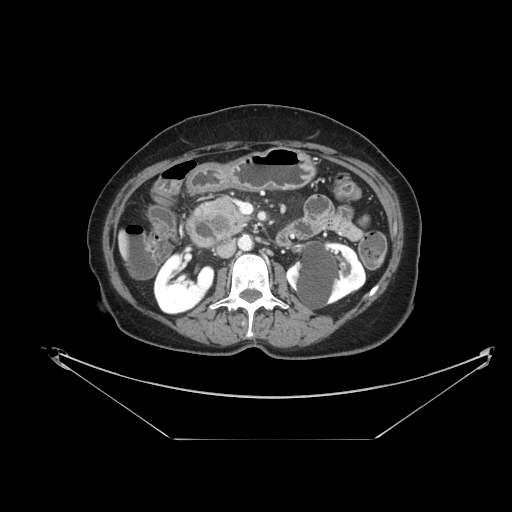
CT scan slice

• pancreas: [197,197,248,242]
• pancreatic tumor: [209,216,228,231]